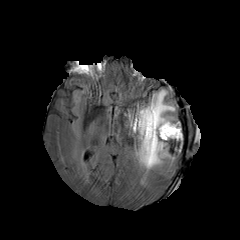
FLAIR MRI.
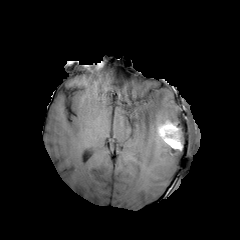
T1-weighted MRI of the same slice.
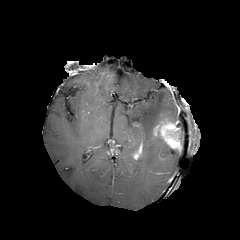
Post-contrast T1-weighted MR image.
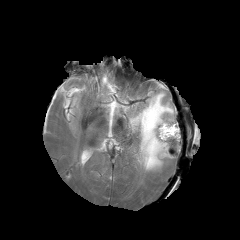
T2-weighted MRI.
Brain, 240x240
Enhancing tumor: bounding box box=[154, 122, 179, 147].
Edema: bounding box box=[129, 89, 177, 172].